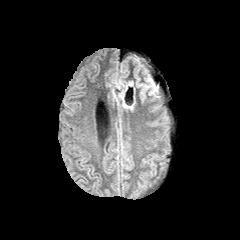
FLAIR magnetic resonance.
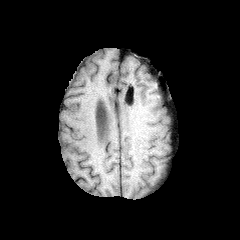
T1-weighted MR.
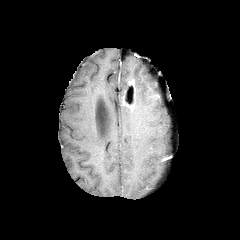
Post-contrast T1-weighted MR.
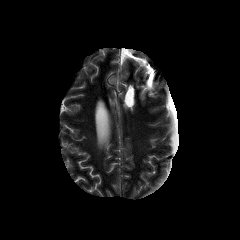
T2-weighted magnetic resonance.
edema:
  - [136,77,148,100]